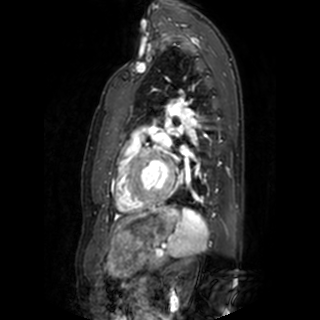
MRI | 320x320 px
left_atrium:
  - (180, 146, 190, 155)